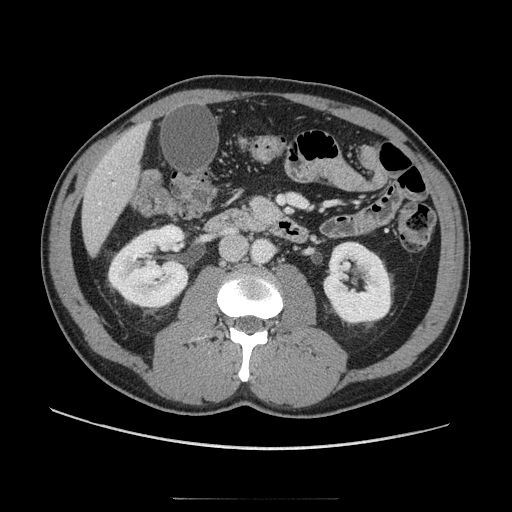
Abdomen. CT scan slice. Pancreas = (247,194,287,232).